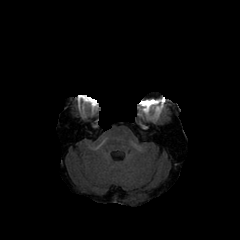
FLAIR magnetic resonance.
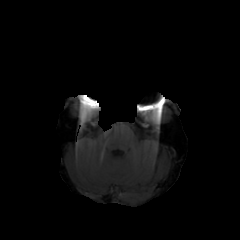
T1-weighted MR.
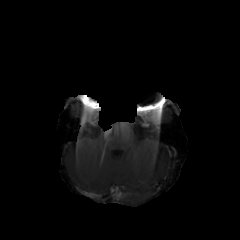
Post-contrast T1-weighted magnetic resonance.
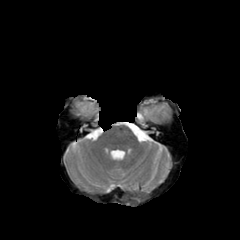
T2-weighted magnetic resonance of the same slice.
2 non-enhancing tumor core regions are bounded by bbox=[140, 104, 163, 120]; bbox=[82, 102, 95, 111]. 2 enhancing tumor regions are located at bbox=[148, 102, 163, 111]; bbox=[140, 108, 149, 116].